Image size 240x240 | Head | Image width 240 mm
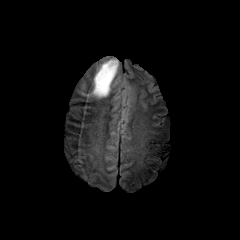
FLAIR MRI.
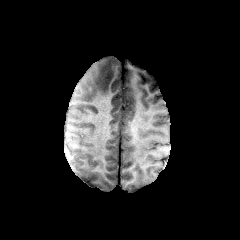
T1-weighted MR image of the same slice.
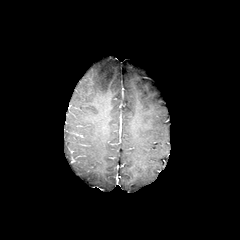
Post-contrast T1-weighted magnetic resonance.
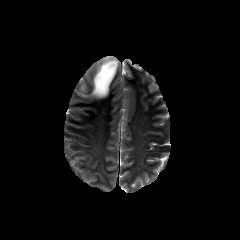
T2-weighted MRI.
The edema is bounded by 92:59:118:96.